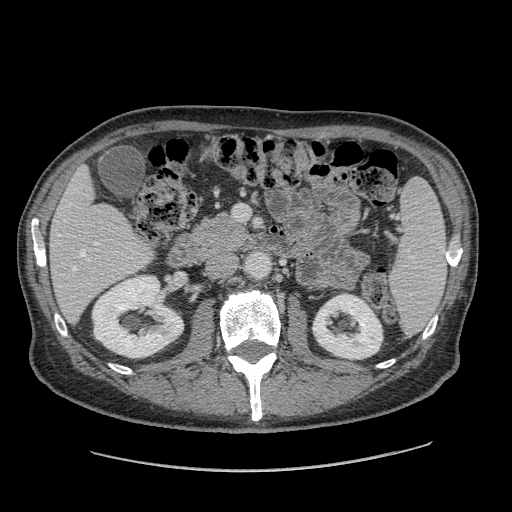
Abdomen, 512x512 px, CT image

Pancreas: (x1=198, y1=213, x2=246, y2=247).